CT slice | Slice 88 of 871 | Image size 512x512
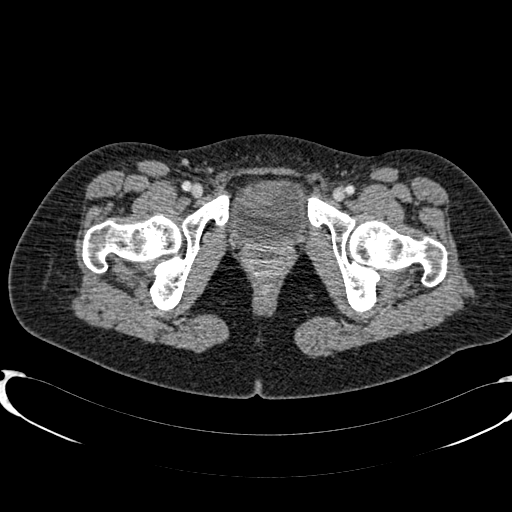 <segmentation>
  <urinary_bladder>box=[227, 179, 311, 249]</urinary_bladder>
</segmentation>